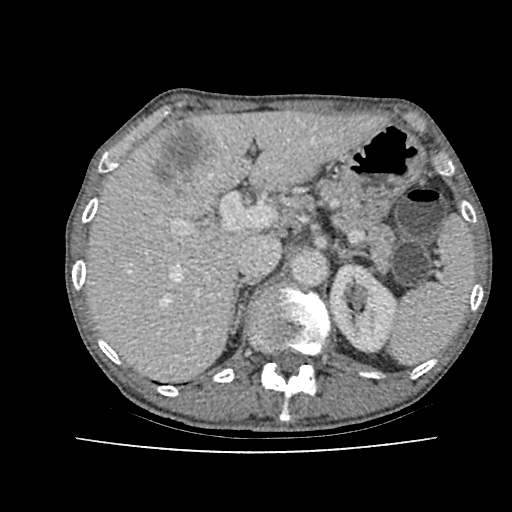 Liver | Computed tomography

The kidney is bounded by region(330, 267, 395, 350). The liver is located at region(89, 112, 379, 379). The liver lesion is at region(154, 123, 208, 184).